Field of view 348 mm wide, 0.80 mm slice spacing, CT image 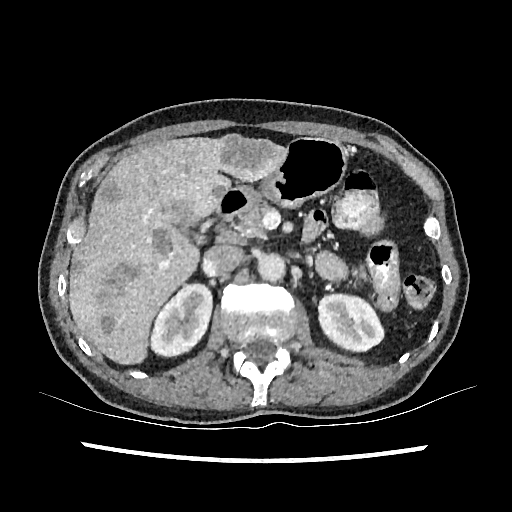
Liver: bounding box bbox=[70, 138, 286, 363].
Kidney: bounding box bbox=[318, 294, 383, 350]; bbox=[151, 284, 211, 357].
Liver lesion: bounding box bbox=[100, 315, 115, 334]; bbox=[95, 290, 109, 300]; bbox=[219, 136, 275, 169]; bbox=[103, 269, 122, 288]; bbox=[168, 201, 192, 222]; bbox=[152, 228, 172, 255]; bbox=[99, 182, 121, 203]; bbox=[71, 257, 84, 274]; bbox=[117, 262, 139, 280]; bbox=[214, 185, 225, 196].